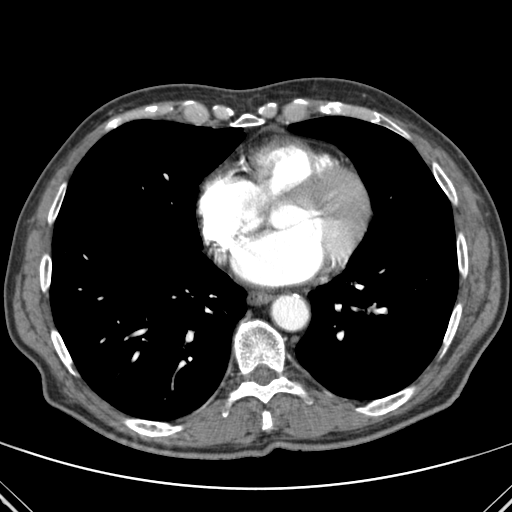
CT slice.
bone:
  - (left=321, top=102, right=345, bottom=113)
  - (left=217, top=320, right=305, bottom=416)
  - (left=356, top=387, right=414, bottom=415)
  - (left=51, top=330, right=74, bottom=374)
  - (left=48, top=184, right=64, bottom=222)
  - (left=39, top=254, right=51, bottom=291)
  - (left=146, top=106, right=157, bottom=112)
  - (left=231, top=114, right=264, bottom=126)
  - (left=106, top=119, right=117, bottom=127)
  - (left=124, top=419, right=182, bottom=436)
  - (left=262, top=411, right=272, bottom=429)
  - (left=433, top=162, right=457, bottom=203)
  - (left=457, top=233, right=467, bottom=276)
  - (left=443, top=304, right=461, bottom=351)
  - (left=363, top=112, right=405, bottom=133)
lung:
  - (left=50, top=120, right=246, bottom=420)
  - (left=288, top=116, right=458, bottom=399)